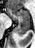
Hippocampus, MR

The posterior hippocampus is at bbox(15, 22, 29, 35). The anterior hippocampus is bounded by bbox(7, 9, 29, 21).